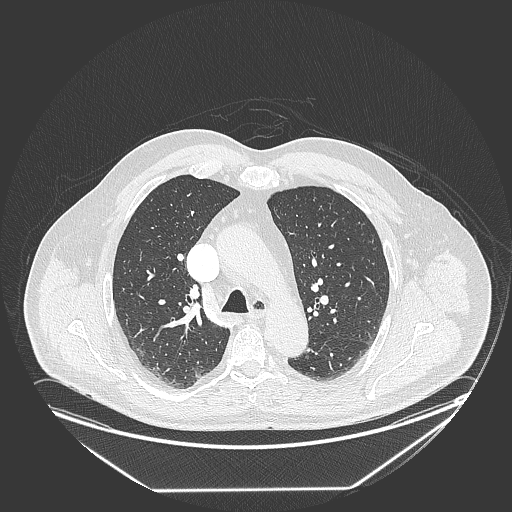 512x512 px; CT image

Lung tumor at bbox(137, 347, 146, 356).